Slice index 416; CT slice
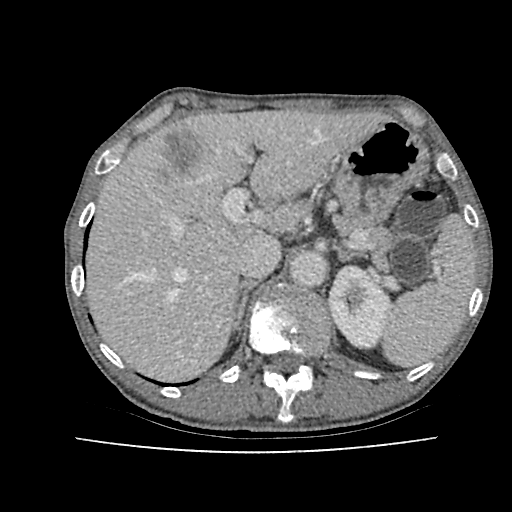
- liver lesion: <bbox>161, 131, 202, 171</bbox>
- kidney: <bbox>329, 269, 389, 346</bbox>
- liver: <bbox>89, 111, 378, 379</bbox>